Slice 58/155. Head. 240x240 px.
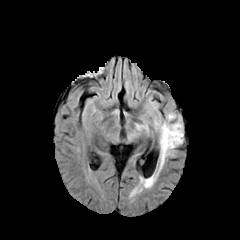
FLAIR MR image.
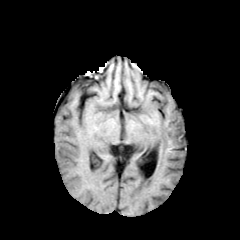
T1-weighted magnetic resonance of the same slice.
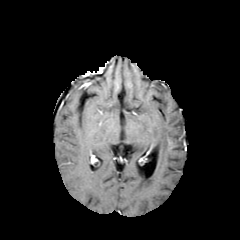
Post-contrast T1-weighted MR image.
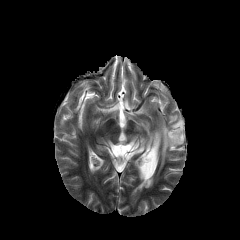
Same slice, T2-weighted magnetic resonance.
edema:
  - (132, 110, 183, 195)